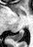

Magnetic resonance. Medial temporal lobe. posterior_hippocampus:
  - box(12, 29, 24, 41)